Image size 240x240; Slice 78 of 155
FLAIR magnetic resonance.
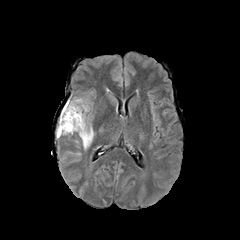
T1-weighted magnetic resonance.
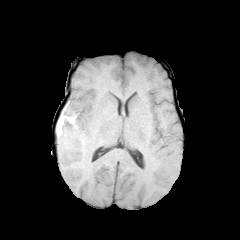
Post-contrast T1-weighted MR.
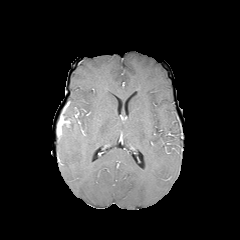
T2-weighted magnetic resonance.
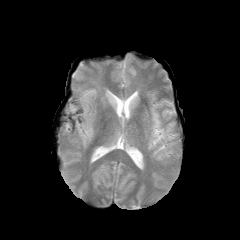
<segmentation>
  <edema>57:94:93:149</edema>
</segmentation>